Liver; Field of view 345 mm wide, 5.00 mm slice spacing; CT scan slice; Slice 25/41; 512x512

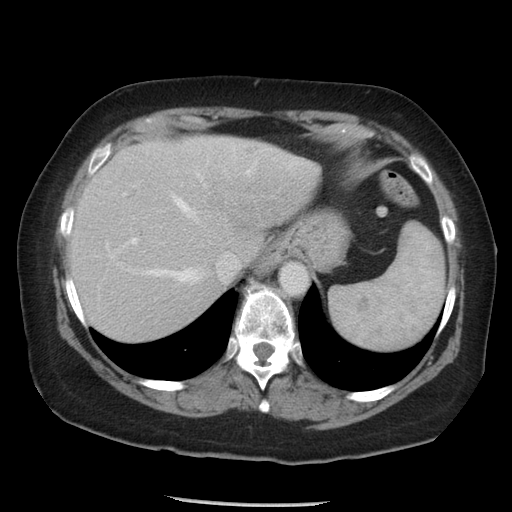 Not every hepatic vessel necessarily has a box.
<segmentation>
  <hepatic_vessel>(196,172,202,179), (117,262,122,265), (245,161,256,174), (196,220,198,222), (132,185,134,186), (142,267,202,283), (108,237,137,257), (122,193,125,195), (173,196,197,217), (105,242,108,248)</hepatic_vessel>
</segmentation>